Slice 46 of 50 | Liver | CT scan slice | Field of view 460x460 mm
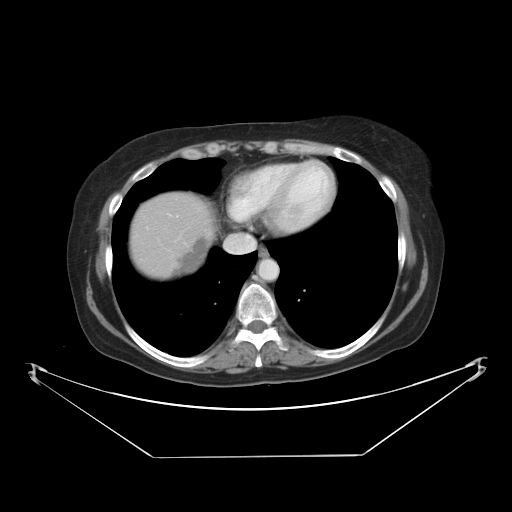 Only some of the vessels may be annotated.
Liver tumor: 171, 236, 209, 274.